MRI
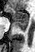

anterior_hippocampus:
  - 7 7 27 21
posterior_hippocampus:
  - 13 21 27 32